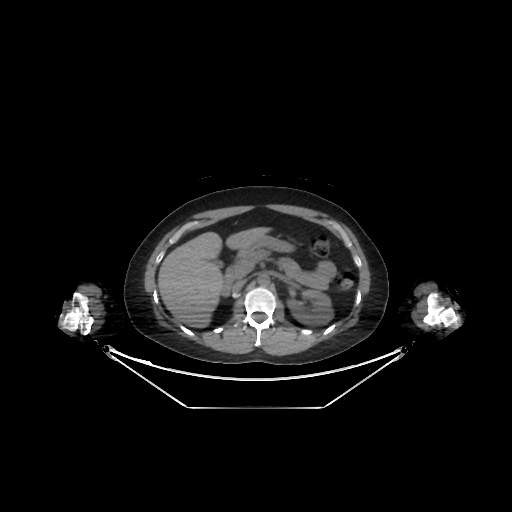 CT image

Segmented structures:
* liver: box=[154, 232, 224, 327]; box=[226, 228, 269, 253]
* kidney: box=[286, 287, 332, 326]